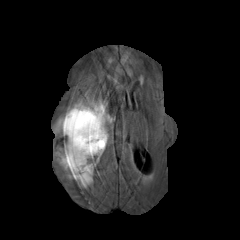
FLAIR MR.
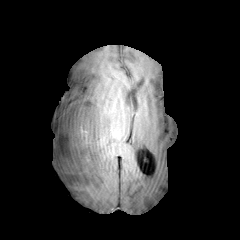
T1-weighted magnetic resonance.
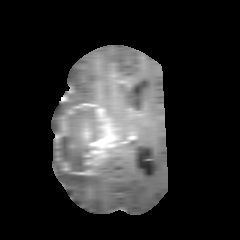
Post-contrast T1-weighted magnetic resonance of the same slice.
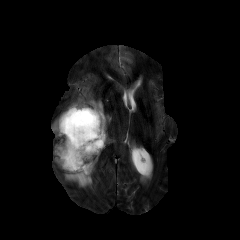
T2-weighted MR image.
240x240 px, Brain
Findings:
• enhancing tumor: {"x1": 55, "y1": 121, "x2": 67, "y2": 140}, {"x1": 73, "y1": 170, "x2": 95, "y2": 174}, {"x1": 68, "y1": 103, "x2": 116, "y2": 165}
• edema: {"x1": 53, "y1": 153, "x2": 93, "y2": 188}, {"x1": 51, "y1": 87, "x2": 107, "y2": 135}
• non-enhancing tumor core: {"x1": 54, "y1": 108, "x2": 104, "y2": 174}